FLAIR MR image.
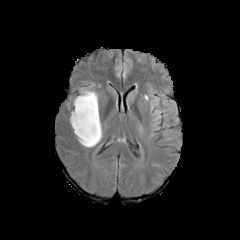
T1-weighted MR.
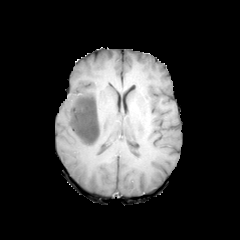
Post-contrast T1-weighted MR image.
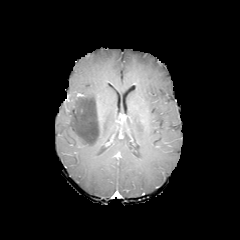
T2-weighted magnetic resonance.
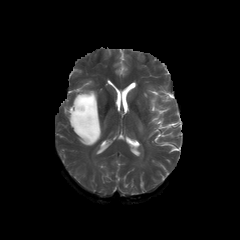
Image size 240x240, Head
Edema at box=[78, 86, 99, 110]; box=[68, 97, 103, 148]; box=[146, 94, 169, 129].
Non-enhancing tumor core at box=[70, 93, 99, 143].